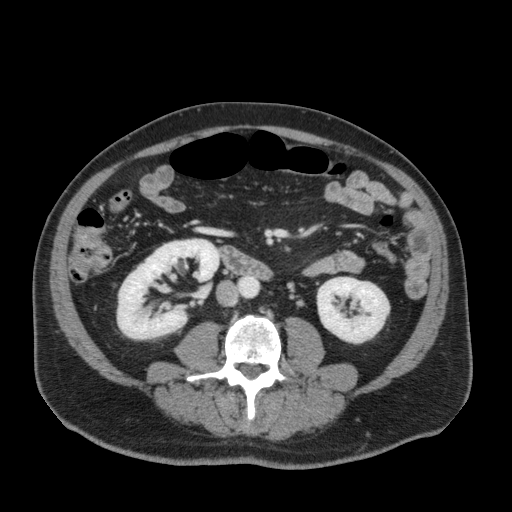 CT, Abdomen

Kidney: bounding box <box>317,277,388,342</box>, <box>117,239,219,338</box>.